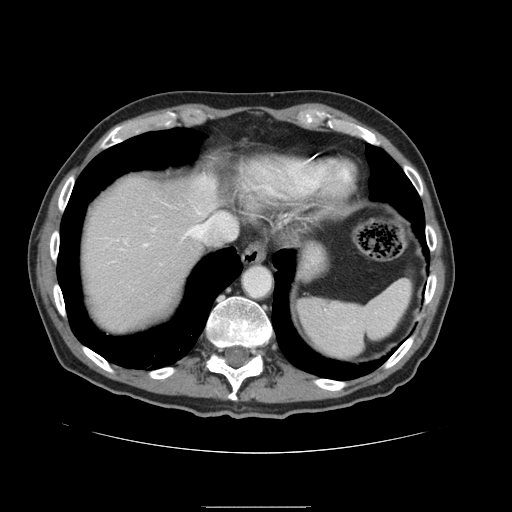
CT image | Abdomen
Spleen at box(297, 280, 411, 360).